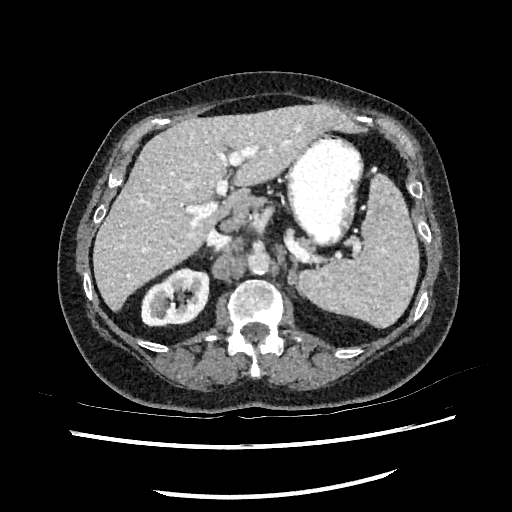 CT image | Image size 512x512
Liver: bounding box (x1=94, y1=103, x2=364, y2=311).
Kidney: bounding box (x1=142, y1=269, x2=208, y2=325).